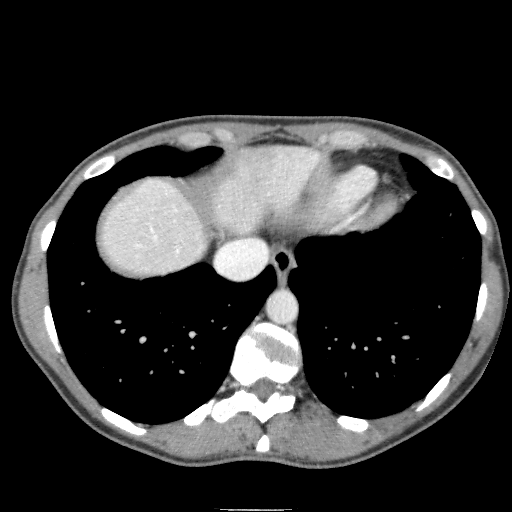 CT slice; Abdomen
Segmented structures:
* liver: left=98, top=180, right=206, bottom=277; left=207, top=145, right=320, bottom=233